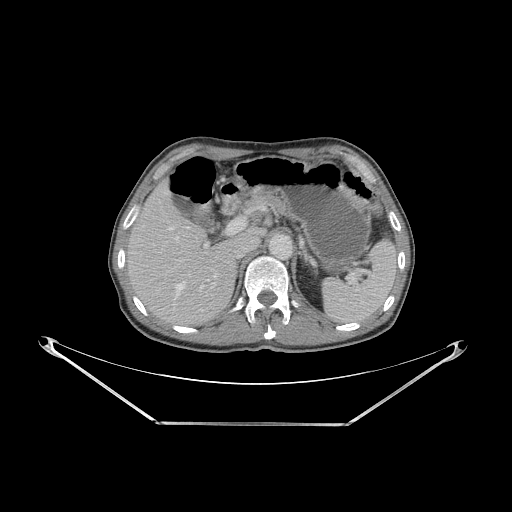
Computed tomography.

Liver: bounding box (128,176,265,326).
Bone: bounding box (389,212,400,230), (398,252,404,268), (124,208,136,228), (336,323,359,330), (384,296,393,310), (265,325,274,338), (244,257,289,322), (134,297,146,315), (174,326,196,332), (118,250,124,267).